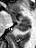 36x48 px, Medial temporal lobe, MR image
{
  "posterior_hippocampus": [
    "left=16, top=22, right=29, bottom=31"
  ],
  "anterior_hippocampus": [
    "left=12, top=14, right=29, bottom=22"
  ]
}